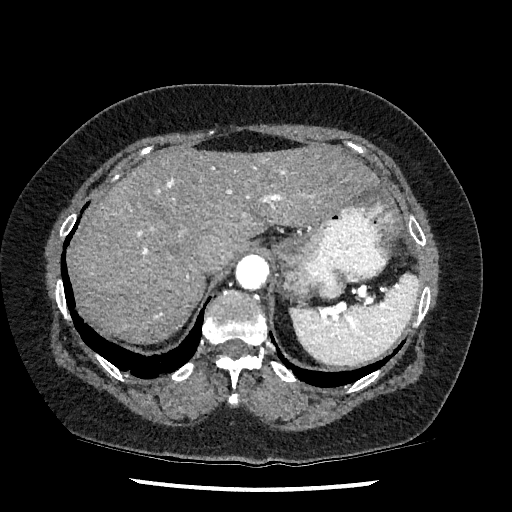

Abdomen; Computed tomography
Segmented structures:
* liver lesion: [358,187,377,197]
* liver: [70,145,379,343]